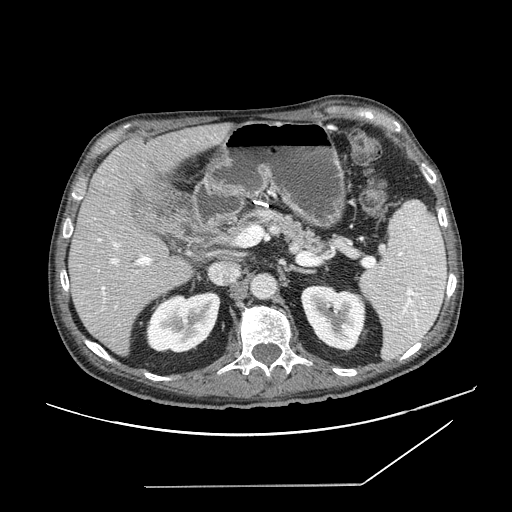 CT image; 512x512 px
Pancreas — box(232, 211, 322, 251).